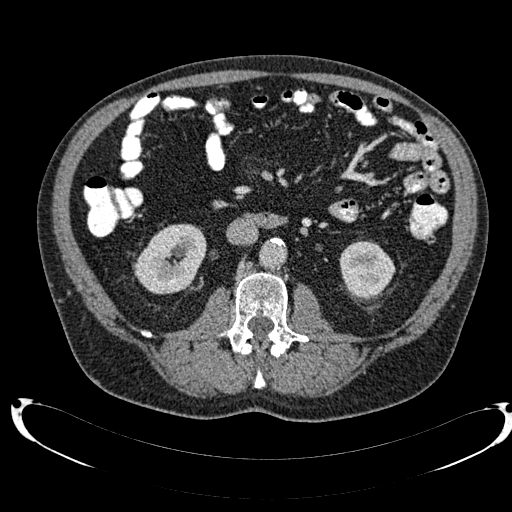

Abdomen, CT scan slice
kidney: [134,224,206,293], [340,241,394,299]